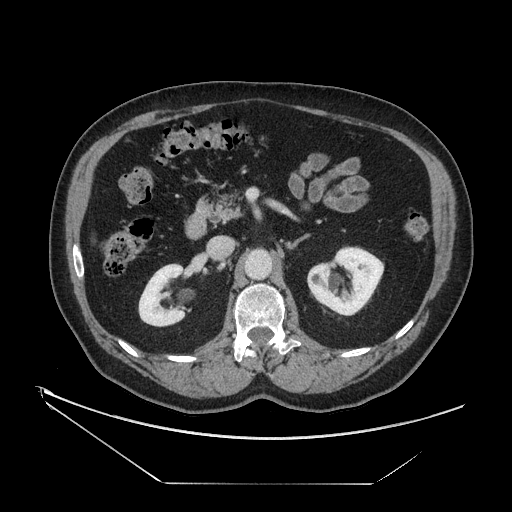
Computed tomography. Pancreas: bounding box 208:190:243:218.